Image size 240x240
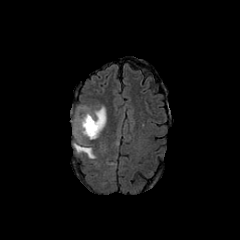
FLAIR MR image.
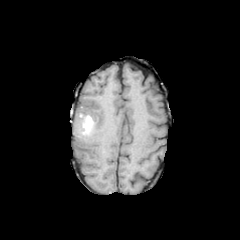
Same slice, T1-weighted magnetic resonance.
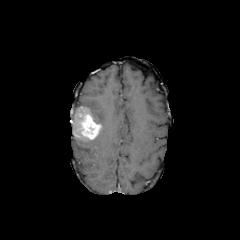
Post-contrast T1-weighted MRI.
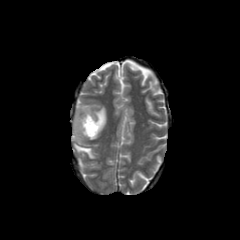
T2-weighted MRI of the same slice.
The enhancing tumor is bounded by region(70, 106, 101, 141). 2 edema regions appear at region(91, 105, 106, 139); region(73, 139, 96, 158).